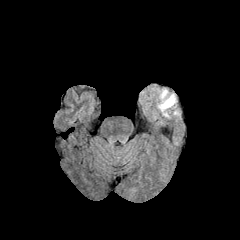
FLAIR MRI.
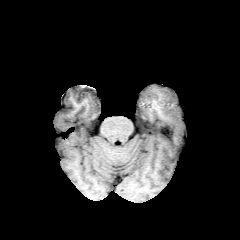
T1-weighted magnetic resonance of the same slice.
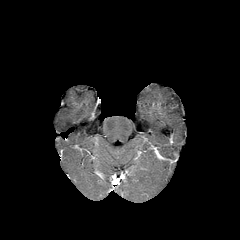
Post-contrast T1-weighted MR.
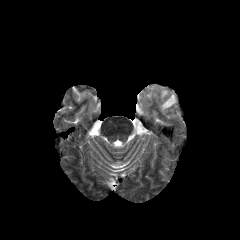
Same slice, T2-weighted magnetic resonance.
240x240 px
Edema: bounding box {"x1": 139, "y1": 85, "x2": 181, "y2": 124}.